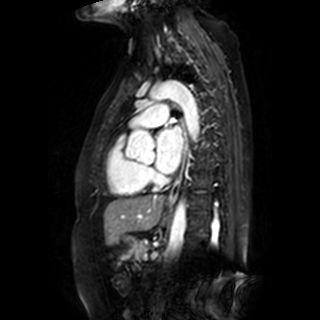

MRI; 320x320
The left atrium is located at [x1=155, y1=126, x2=182, y2=173].